CT scan slice, Image width 496 mm

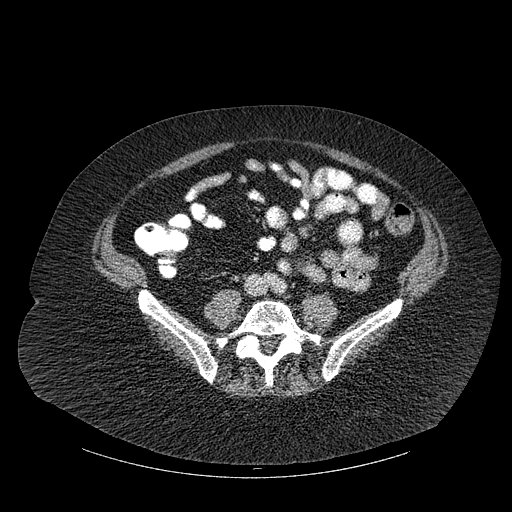 - bone: 138, 290, 217, 382; 322, 299, 401, 380; 216, 301, 320, 385